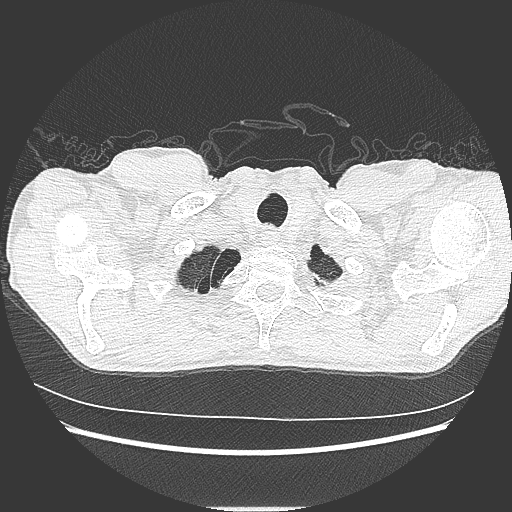 Computed tomography. Thorax.
Segmented structures:
* lung tumor: (left=189, top=285, right=200, bottom=294), (left=206, top=285, right=217, bottom=293)